FLAIR magnetic resonance.
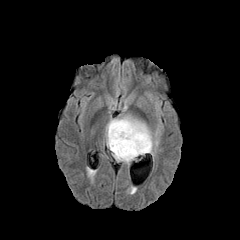
T1-weighted MR.
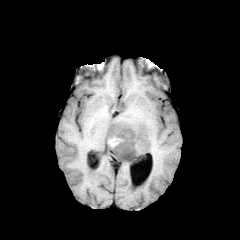
Post-contrast T1-weighted MR image.
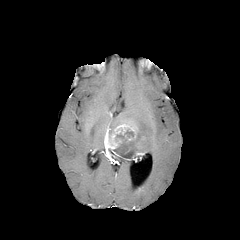
T2-weighted MRI.
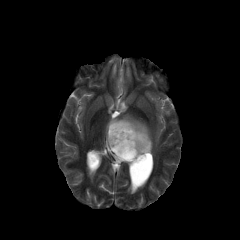
Brain. Image size 240x240.
{"non-enhancing_tumor_core": ["113, 129, 147, 160"], "edema": ["115, 157, 131, 165", "107, 97, 159, 157"], "enhancing_tumor": ["104, 119, 138, 155"]}